CT scan slice, Image width 358 mm
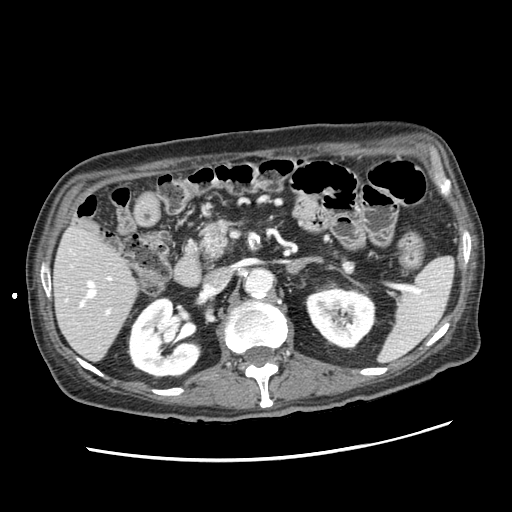 Segmented structures:
* pancreatic tumor: {"x1": 211, "y1": 226, "x2": 226, "y2": 239}
* pancreas: {"x1": 201, "y1": 222, "x2": 231, "y2": 260}, {"x1": 344, "y1": 261, "x2": 352, "y2": 271}